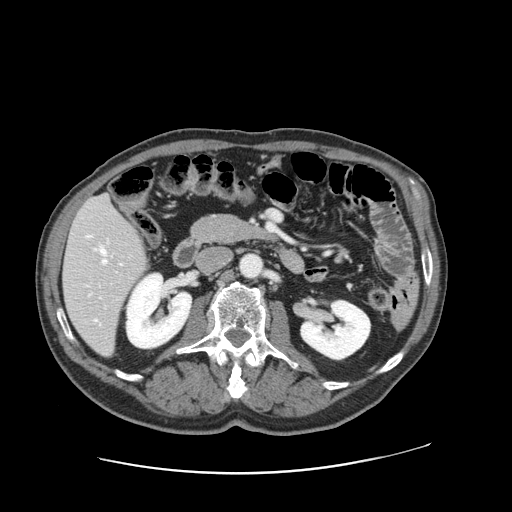

Computed tomography; 512x512; Abdomen
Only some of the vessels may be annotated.
Hepatic vessel — box(95, 319, 97, 321); box(102, 259, 106, 263); box(87, 235, 91, 236); box(100, 246, 105, 254).